Computed tomography. Slice index 417. 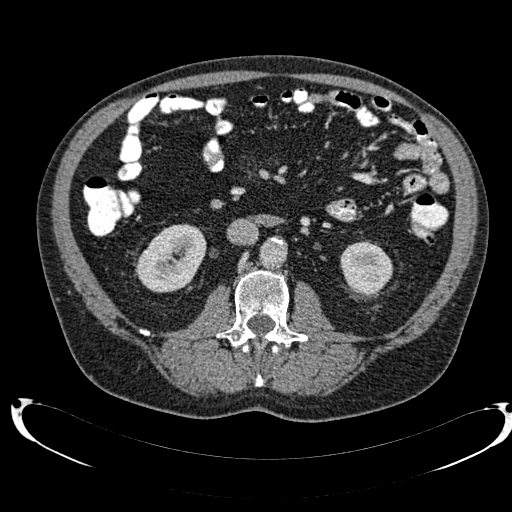

2 kidney regions are located at (x1=136, y1=224, x2=205, y2=292), (x1=341, y1=242, x2=392, y2=296).